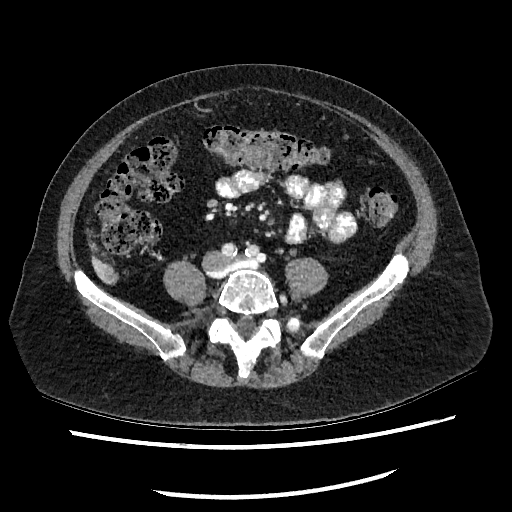 Image size 512x512; CT image
Segmented structures:
- focal liver lesion: <bbox>106, 271, 115, 279</bbox>
- liver: <bbox>93, 257, 115, 282</bbox>